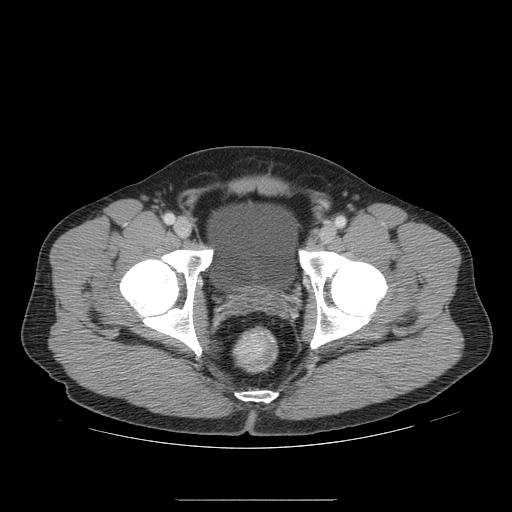 CT, 512x512 px
colon tumor: box=[239, 335, 266, 363]